CT, Slice 55 of 151
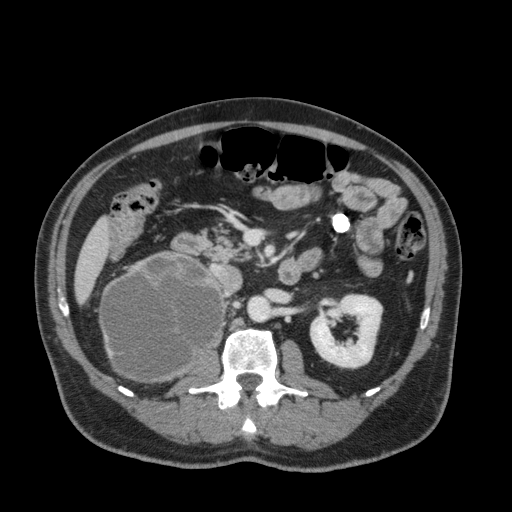 The kidney is bounded by bbox=[311, 295, 381, 367]. The liver is bounded by bbox=[76, 218, 109, 300].